Brain. 240x240.
FLAIR magnetic resonance.
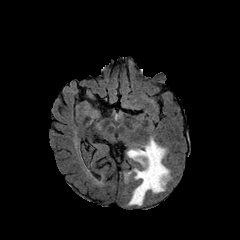
T1-weighted magnetic resonance.
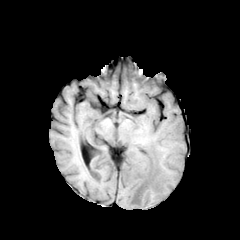
Post-contrast T1-weighted MR.
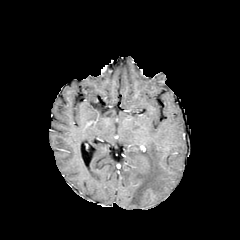
T2-weighted MR.
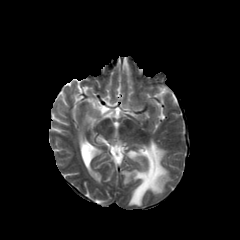
Edema at rect(126, 138, 169, 205); rect(123, 171, 131, 182).